Hippocampus, Magnetic resonance

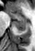

2 anterior hippocampus regions are bounded by {"x1": 7, "y1": 11, "x2": 8, "y2": 12}, {"x1": 9, "y1": 12, "x2": 25, "y2": 19}. The posterior hippocampus is at {"x1": 13, "y1": 20, "x2": 25, "y2": 32}.